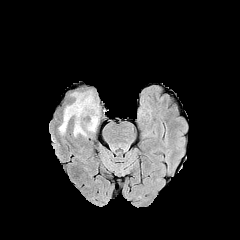
FLAIR magnetic resonance.
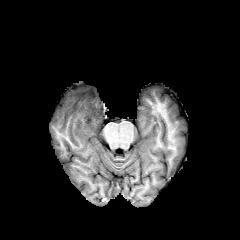
T1-weighted MRI of the same slice.
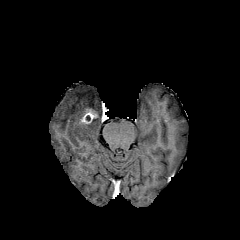
Post-contrast T1-weighted MRI.
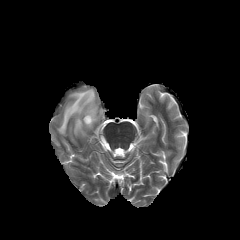
T2-weighted magnetic resonance.
240x240 px
* enhancing tumor: region(79, 108, 98, 124)
* edema: region(85, 117, 99, 132); region(58, 90, 99, 136)